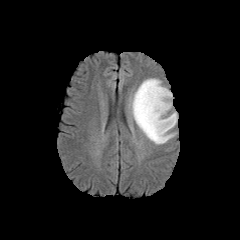
FLAIR MR image.
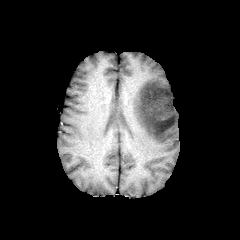
T1-weighted MR.
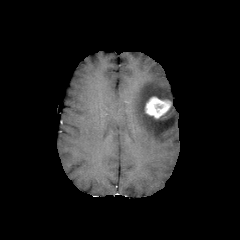
Post-contrast T1-weighted MR image.
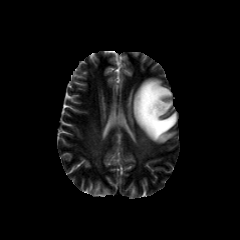
Same slice, T2-weighted MR.
Edema — box(130, 78, 177, 144).
Enhancing tumor — box(145, 96, 172, 119).